Image size 512x512; CT; Liver
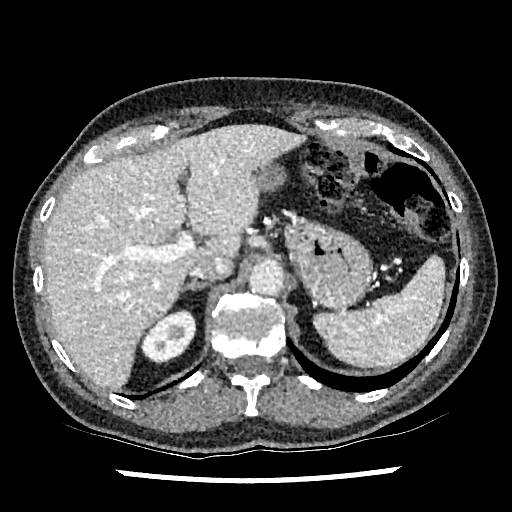 Kidney — bbox(143, 312, 194, 360).
Focal liver lesion — bbox(252, 164, 265, 176).
Liver — bbox(44, 125, 305, 388).